Slice index 71; 240x240 px
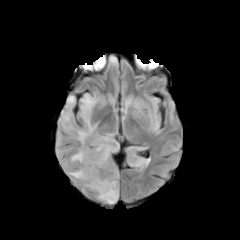
FLAIR MRI.
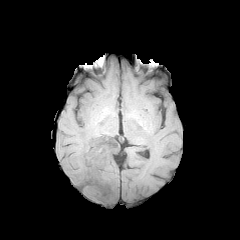
T1-weighted magnetic resonance of the same slice.
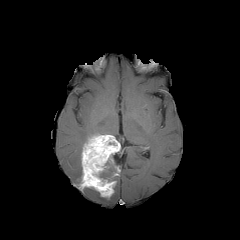
Post-contrast T1-weighted MRI.
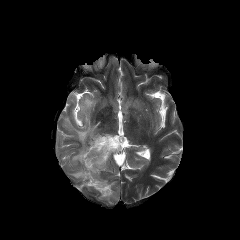
T2-weighted magnetic resonance of the same slice.
Enhancing tumor: <bbox>80, 135, 119, 197</bbox>.
Edema: <bbox>69, 166, 81, 179</bbox>, <bbox>57, 131, 62, 146</bbox>, <bbox>59, 93, 98, 145</bbox>, <bbox>97, 182, 118, 203</bbox>, <bbox>70, 147, 81, 163</bbox>, <bbox>106, 166, 115, 177</bbox>.
Non-enhancing tumor core: <bbox>82, 133, 100, 149</bbox>, <bbox>99, 153, 119, 185</bbox>.